Slice index 60 | Computed tomography
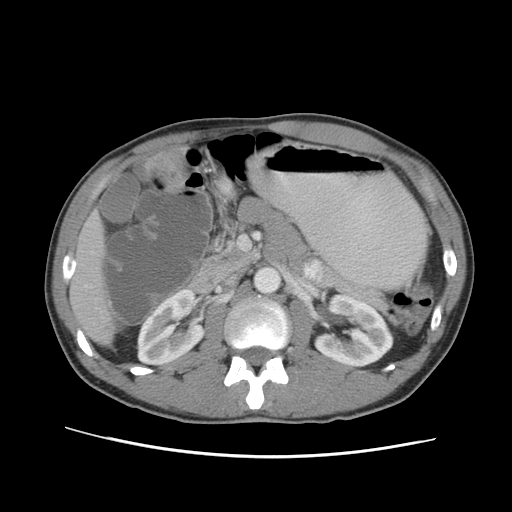
{
  "colon_tumor": [
    "(x1=144, y1=151, x2=188, y2=193)"
  ]
}